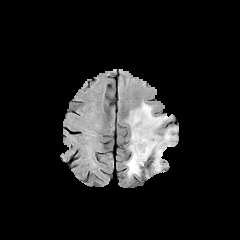
FLAIR MR image.
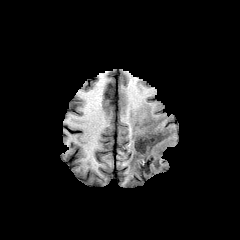
T1-weighted MR.
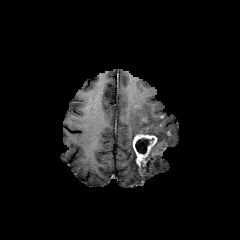
Post-contrast T1-weighted MR.
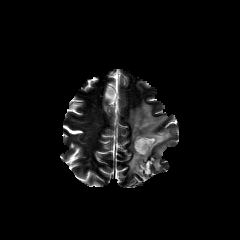
T2-weighted MR.
Image size 240x240, Head
<segmentation>
  <enhancing_tumor>132,134,157,166</enhancing_tumor>
  <non-enhancing_tumor_core>135,138,149,153</non-enhancing_tumor_core>
  <edema>126,103,172,174</edema>
</segmentation>